CT image

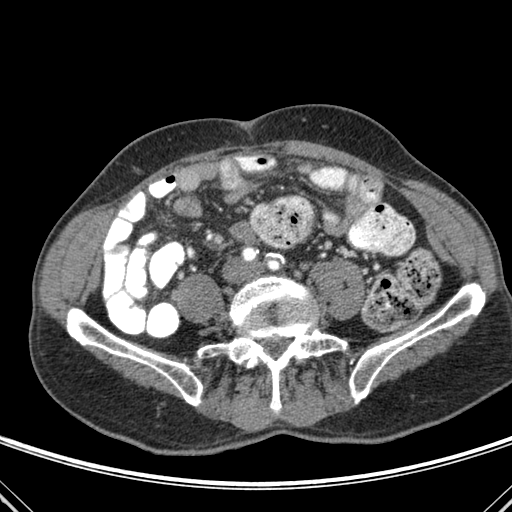

3 bone regions are bounded by box(66, 308, 202, 405); box(349, 283, 485, 403); box(197, 276, 347, 411).